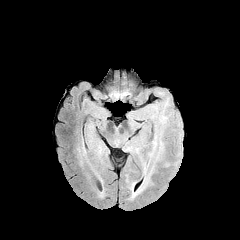
FLAIR magnetic resonance.
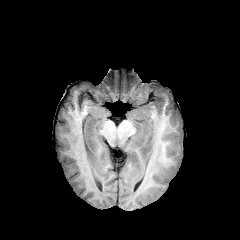
Same slice, T1-weighted magnetic resonance.
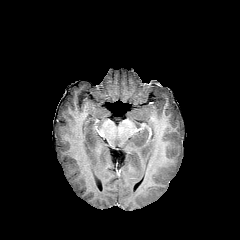
Post-contrast T1-weighted MR of the same slice.
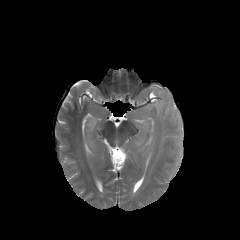
T2-weighted MR image of the same slice.
240x240 px, Head
The edema is at 94,142,101,157.